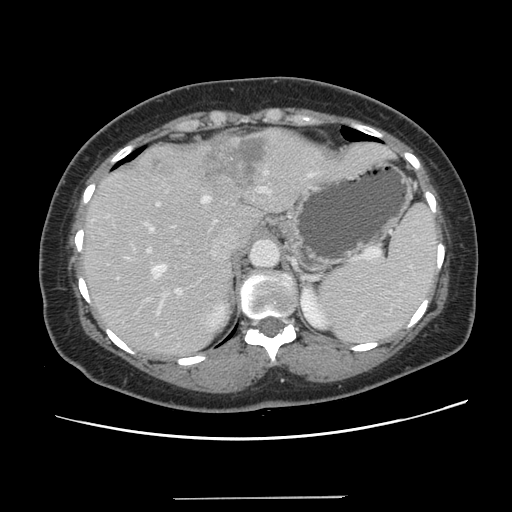 512x512 px. CT image.
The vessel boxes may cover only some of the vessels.
hepatic vessel: (259, 187, 269, 191), (265, 171, 266, 174), (144, 223, 153, 230), (157, 305, 160, 314), (156, 202, 159, 205), (152, 265, 165, 277), (147, 248, 150, 252), (202, 196, 210, 202), (146, 298, 148, 300), (175, 289, 181, 293), (155, 333, 156, 335) | liver tumor: (195, 136, 266, 188)